Image size 240x240
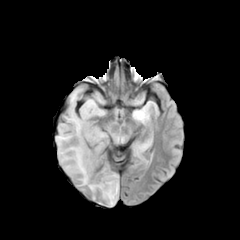
FLAIR MR.
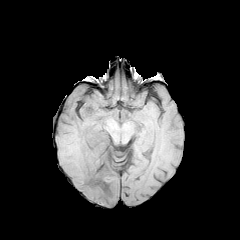
T1-weighted MR.
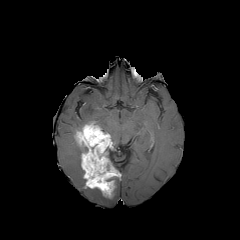
Post-contrast T1-weighted MR of the same slice.
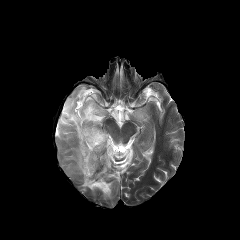
T2-weighted MR of the same slice.
3 non-enhancing tumor core regions appear at [96,146,109,157], [94,161,115,175], [72,117,99,165]. The enhancing tumor is at [76,124,119,197]. 3 edema regions are bounded by [85,178,119,204], [132,109,145,121], [56,88,105,175].